240x240; Brain; Slice 51 of 155; Field of view 240 mm wide, 1.00 mm slice spacing
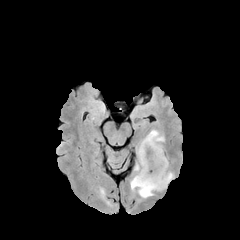
FLAIR MR.
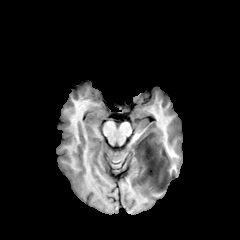
T1-weighted MR image.
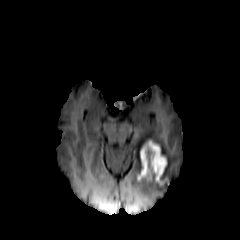
Post-contrast T1-weighted MR.
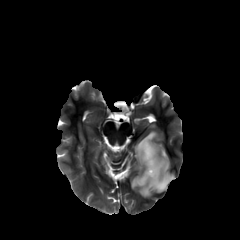
Same slice, T2-weighted MR.
The non-enhancing tumor core is bounded by [147,148,151,167]. 2 edema regions are located at [130,156,174,197], [134,129,164,173]. The enhancing tumor is bounded by [137,140,166,185].